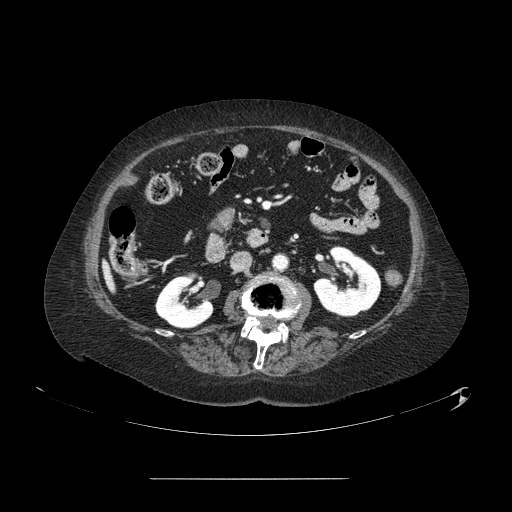

Image size 512x512 | CT image

pancreas: rect(217, 210, 233, 222) | pancreatic tumor: rect(210, 213, 231, 231)